CT

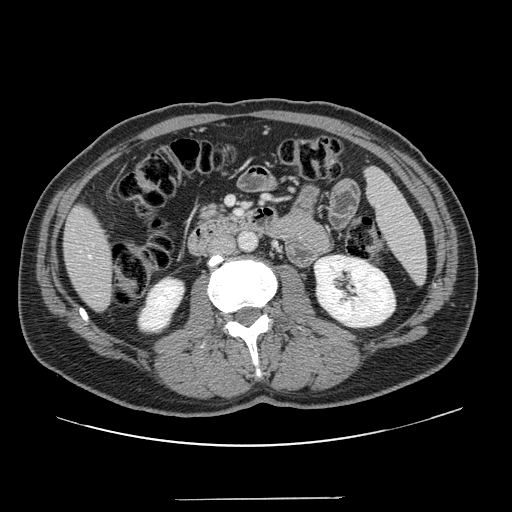 • pancreas: [193, 201, 228, 223]